FLAIR MR image.
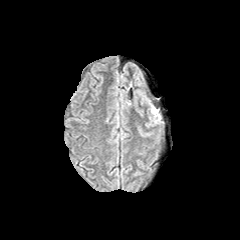
T1-weighted MR.
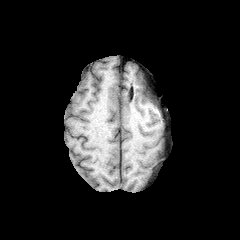
Post-contrast T1-weighted magnetic resonance.
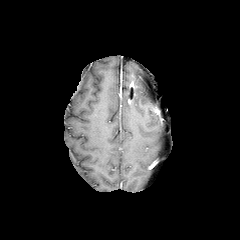
T2-weighted MR image.
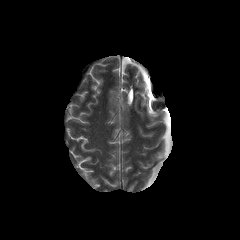
edema: bbox(137, 91, 149, 105); bbox(148, 107, 159, 124)